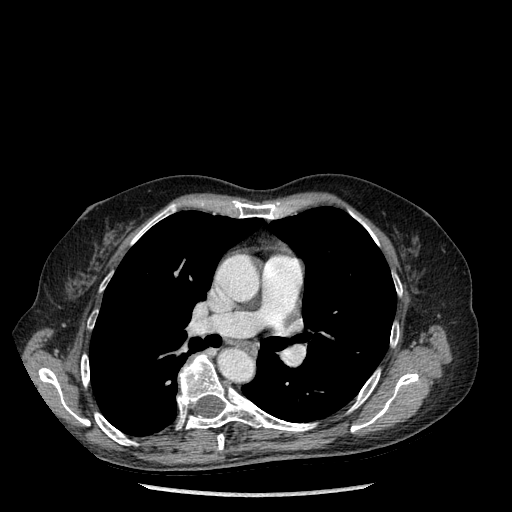

CT slice, Image size 512x512
lung: left=242, top=206, right=396, bottom=422; left=89, top=211, right=262, bottom=436 | bone: left=38, top=367, right=90, bottom=425; left=131, top=204, right=175, bottom=244; left=94, top=412, right=137, bottom=445; left=176, top=354, right=316, bottom=431; left=393, top=274, right=402, bottom=295; left=349, top=369, right=380, bottom=411; left=390, top=322, right=399, bottom=346; left=231, top=200, right=282, bottom=219; left=349, top=210, right=379, bottom=245; left=81, top=354, right=89, bottom=386; left=351, top=372, right=418, bottom=432; left=87, top=313, right=95, bottom=328; left=100, top=274, right=110, bottom=291; left=217, top=434, right=224, bottom=450